Head
FLAIR MR image.
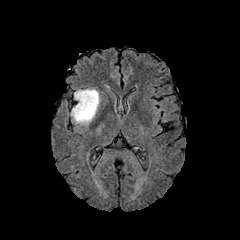
T1-weighted MR image.
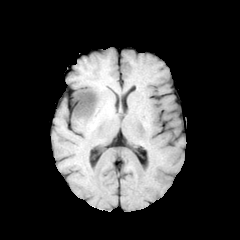
Post-contrast T1-weighted MR.
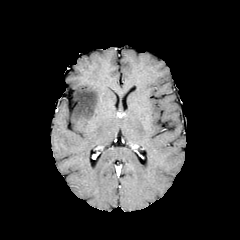
T2-weighted magnetic resonance.
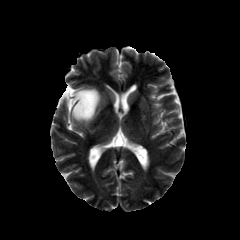
The edema is at box(71, 88, 99, 124).